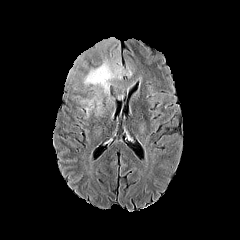
FLAIR MR.
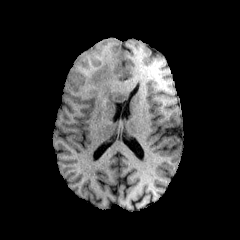
Same slice, T1-weighted magnetic resonance.
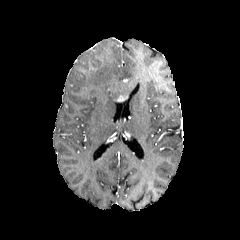
Post-contrast T1-weighted MR image.
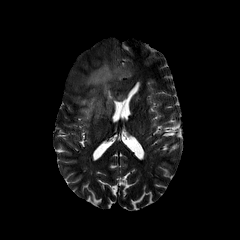
T2-weighted MR image.
Brain
{"enhancing_tumor": ["(left=117, top=95, right=128, bottom=102)"], "edema": ["(left=81, top=53, right=132, bottom=116)"]}